FLAIR magnetic resonance.
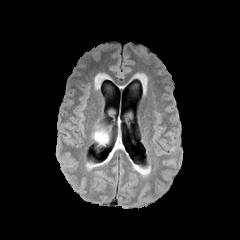
T1-weighted magnetic resonance.
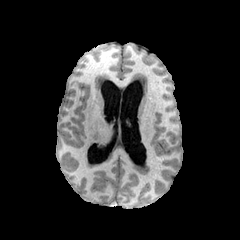
Post-contrast T1-weighted magnetic resonance.
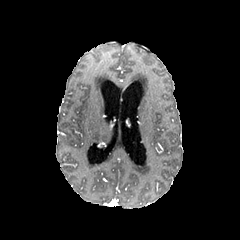
T2-weighted magnetic resonance.
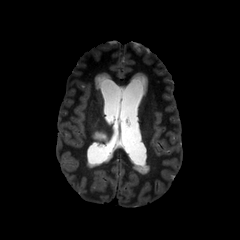
Brain
Edema at 92, 125, 108, 142.